Head, Image width 240 mm
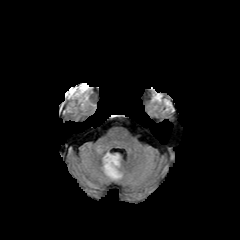
FLAIR MR image.
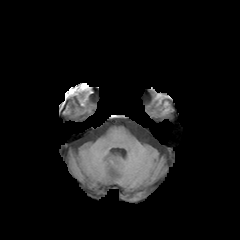
Same slice, T1-weighted MR.
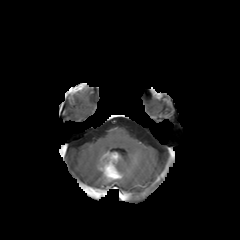
Post-contrast T1-weighted MR image.
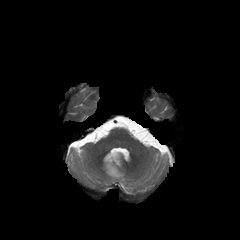
T2-weighted magnetic resonance of the same slice.
The non-enhancing tumor core is at bbox(102, 152, 119, 178). The enhancing tumor appears at bbox(104, 161, 114, 173).